Slice 41/87 | CT slice | 512x512 px

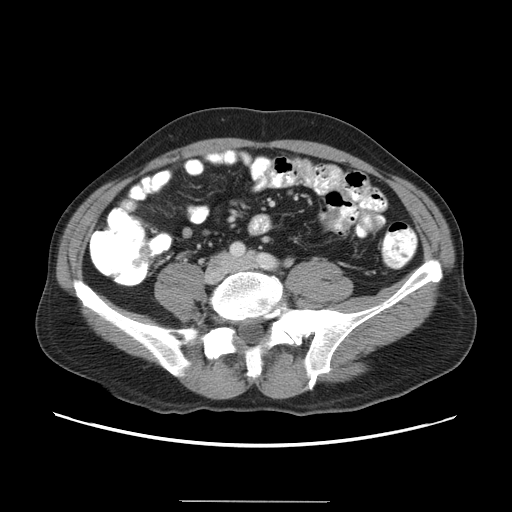 The colon tumor appears at x1=133, y1=244, x2=150, y2=267.